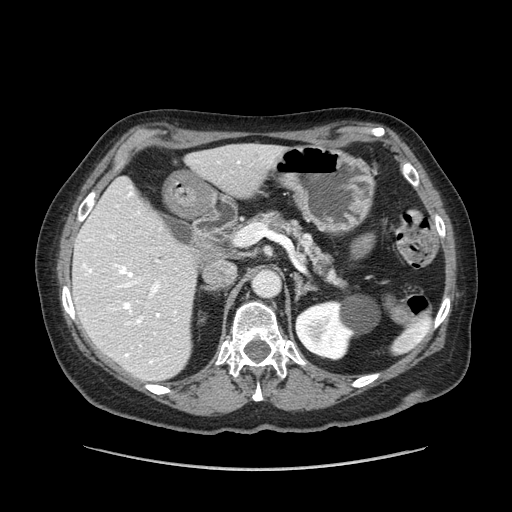

CT image

Pancreas = 251,213,347,289.
Pancreatic tumor = 263,212,279,224.